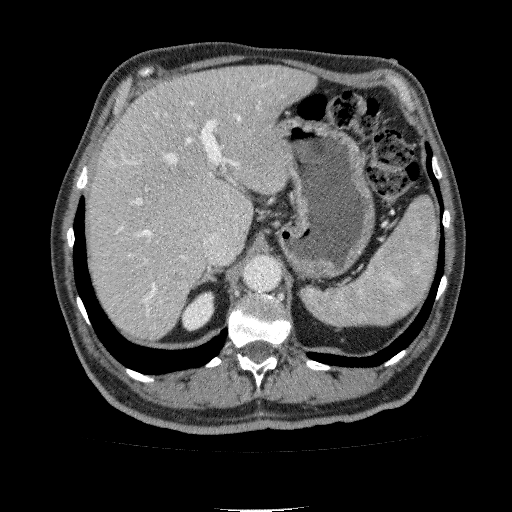 CT scan slice.

Kidney: 183 293 212 329.
Liver: 89 65 317 341.